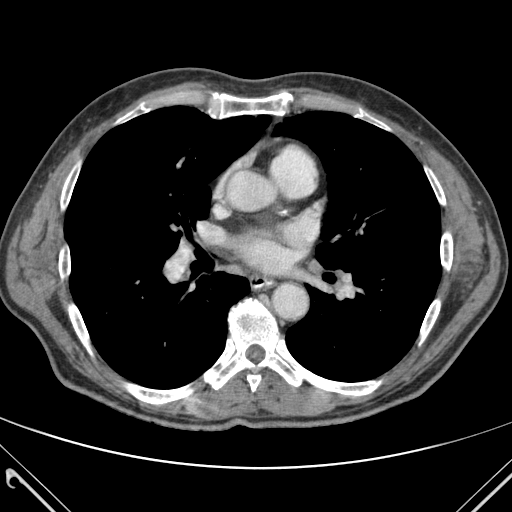
CT | Thorax

3 lung regions are bounded by box(64, 106, 271, 388); box(195, 245, 209, 261); box(273, 111, 441, 381). 12 bone regions appear at box(59, 242, 70, 278); box(247, 373, 260, 391); box(425, 168, 445, 204); box(69, 305, 91, 354); box(329, 102, 389, 129); box(198, 90, 303, 118); box(61, 164, 79, 209); box(440, 233, 452, 269); box(204, 298, 380, 395); box(126, 384, 192, 403); box(420, 300, 440, 343); box(116, 103, 152, 122).